Image width 240 mm | Head
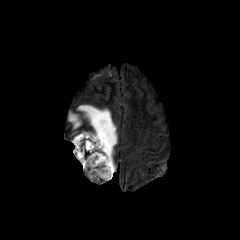
FLAIR MRI.
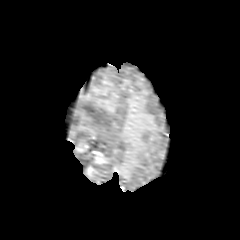
T1-weighted magnetic resonance.
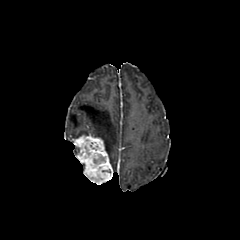
Post-contrast T1-weighted MRI.
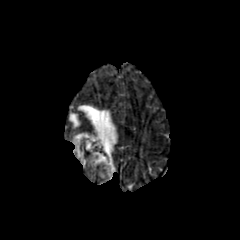
Same slice, T2-weighted MRI.
The enhancing tumor lies within rect(71, 133, 113, 184). 2 edema regions appear at rect(78, 105, 117, 171); rect(69, 113, 80, 128).